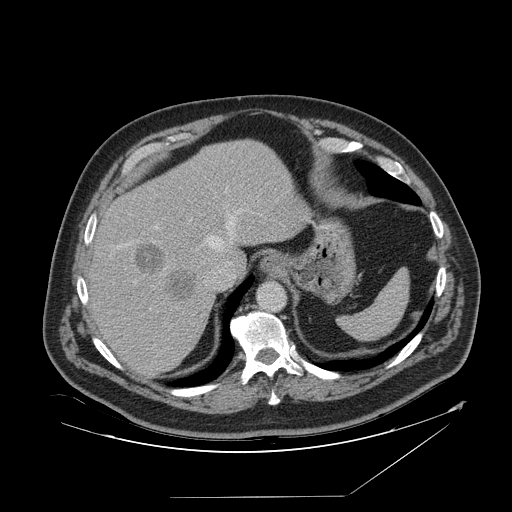 CT
- spleen: box(338, 270, 409, 340)